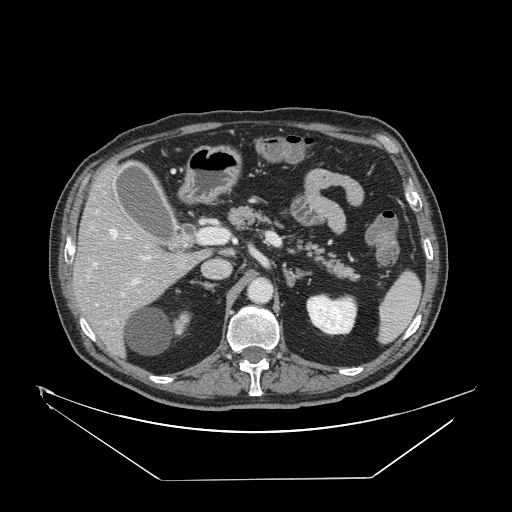

Computed tomography | 512x512
pancreas:
  - bbox=[223, 204, 362, 283]